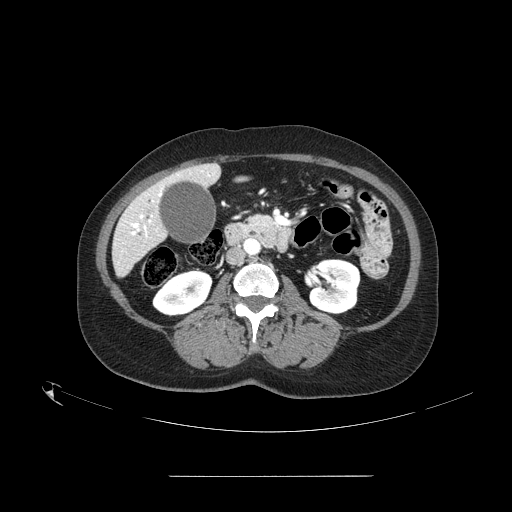

CT slice. Abdomen. pancreas: (247, 215, 280, 246)